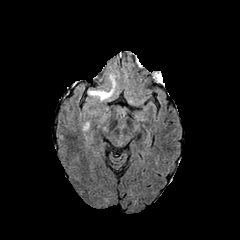
FLAIR MR image.
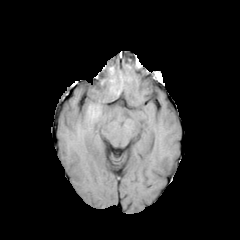
T1-weighted magnetic resonance.
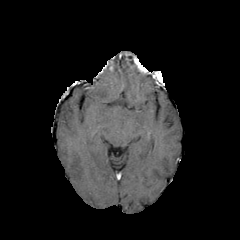
Same slice, post-contrast T1-weighted MR image.
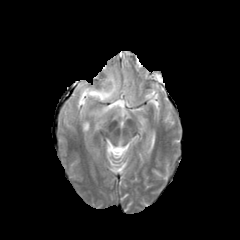
T2-weighted MRI of the same slice.
Head
edema:
  - bbox(87, 74, 117, 101)